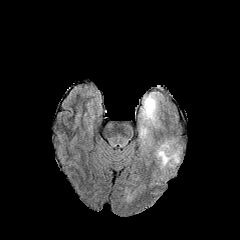
FLAIR magnetic resonance.
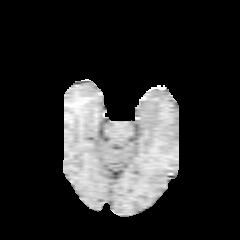
T1-weighted MR image.
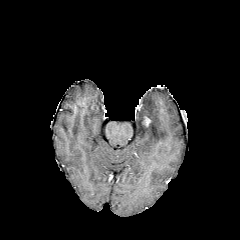
Post-contrast T1-weighted magnetic resonance.
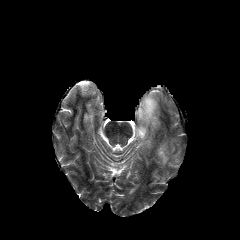
Same slice, T2-weighted MR image.
Brain
Edema: bounding box box(155, 140, 180, 166); box(138, 92, 164, 147).
Enhancing tumor: bounding box box(142, 116, 150, 126).